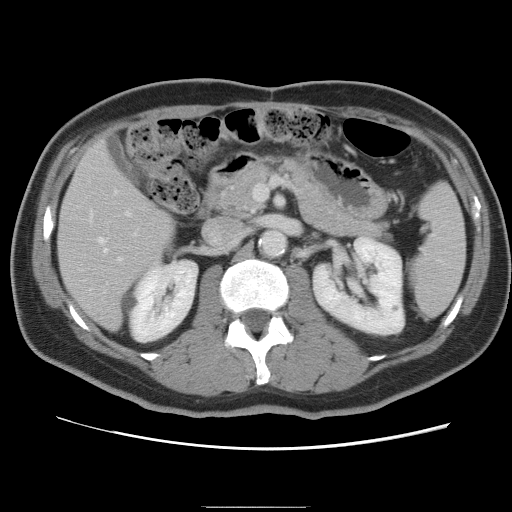

CT slice
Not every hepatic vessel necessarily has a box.
Hepatic vessel: 125 211 130 215, 134 232 136 234, 98 237 104 242, 104 248 106 251, 88 208 92 220, 113 189 116 193, 118 257 121 259.